Image width 240 mm. 240x240 px.
FLAIR magnetic resonance.
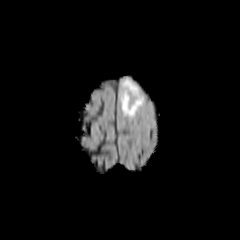
T1-weighted MR image.
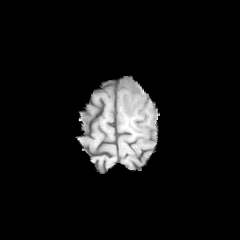
Post-contrast T1-weighted magnetic resonance.
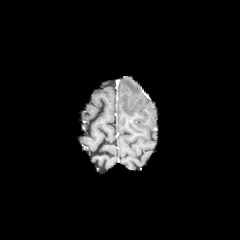
T2-weighted MR image.
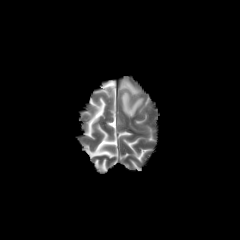
Segmented structures:
• edema: 122,79,139,94; 121,91,143,116